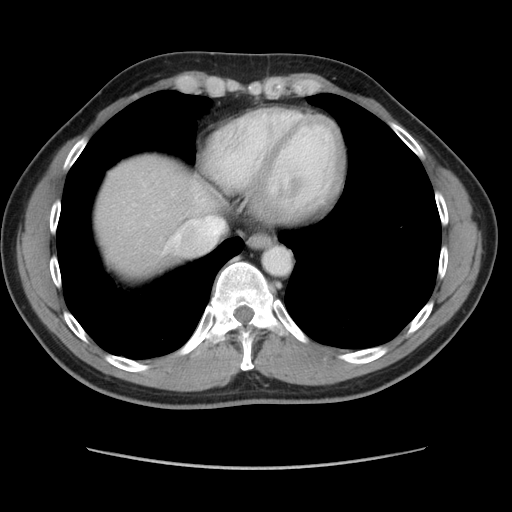
Computed tomography. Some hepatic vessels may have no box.
Hepatic vessel at l=173, t=217, r=223, b=246.